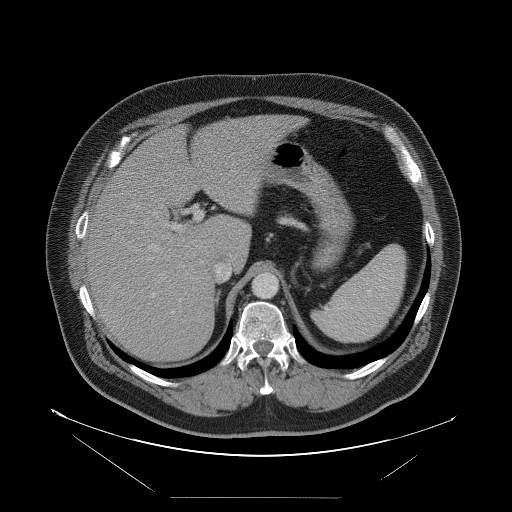
CT slice; Liver

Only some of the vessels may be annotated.
* hepatic vessel: 182, 239, 184, 240; 147, 248, 148, 250; 149, 257, 152, 259; 151, 293, 154, 297; 192, 207, 202, 219; 165, 223, 180, 228; 171, 310, 174, 313; 149, 244, 159, 251; 168, 241, 170, 243; 131, 220, 133, 222